Brain | 240x240 px
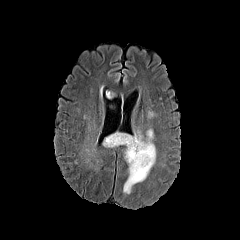
FLAIR MR.
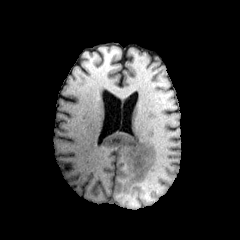
T1-weighted magnetic resonance.
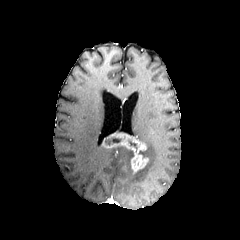
Post-contrast T1-weighted MRI.
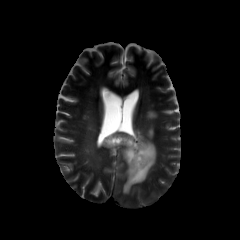
T2-weighted magnetic resonance.
<segmentation>
  <enhancing_tumor><bbox>102, 132, 149, 174</bbox></enhancing_tumor>
  <non-enhancing_tumor_core><bbox>105, 137, 121, 145</bbox></non-enhancing_tumor_core>
  <edema><bbox>146, 109, 156, 119</bbox>, <bbox>123, 128, 156, 193</bbox></edema>
</segmentation>